CT scan slice.
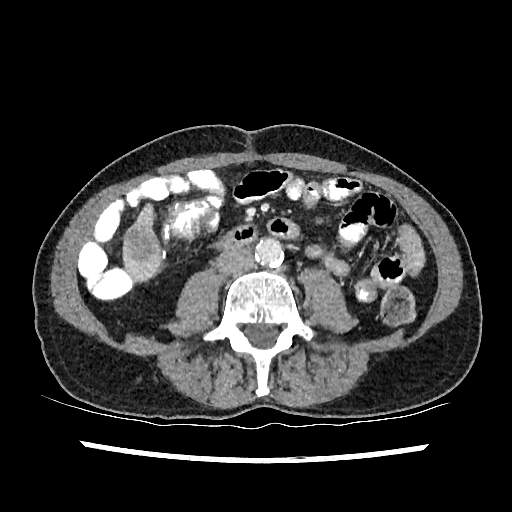 focal liver lesion: 128 228 156 260 | liver: 124 204 159 280